Image width 34 mm, Magnetic resonance, Medial temporal lobe, Slice index 23
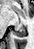

The posterior hippocampus lies within 13:28:25:37.